Image size 240x240; Slice 93 of 155; Head
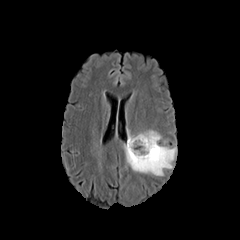
FLAIR MRI.
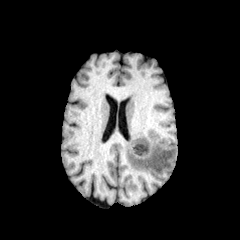
T1-weighted magnetic resonance.
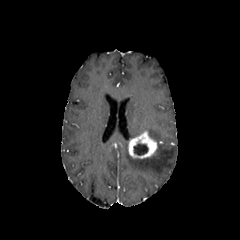
Post-contrast T1-weighted MR of the same slice.
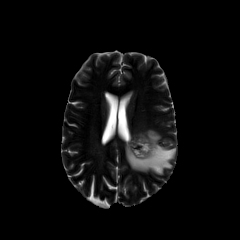
T2-weighted MR of the same slice.
non-enhancing tumor core: box=[134, 143, 148, 155] | enhancing tumor: box=[128, 133, 158, 159] | edema: box=[125, 139, 175, 174]; box=[141, 129, 161, 141]